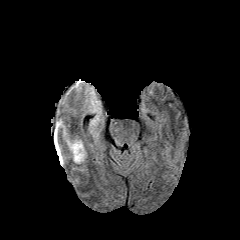
FLAIR MRI.
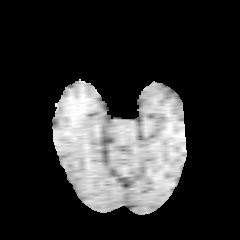
T1-weighted MR.
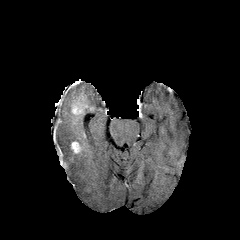
Post-contrast T1-weighted MR of the same slice.
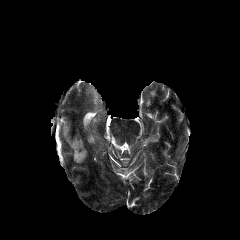
T2-weighted MR.
Brain | 240x240
The edema is bounded by [59, 128, 86, 165]. The enhancing tumor appears at [71, 142, 81, 153].